Computed tomography, Image size 512x512 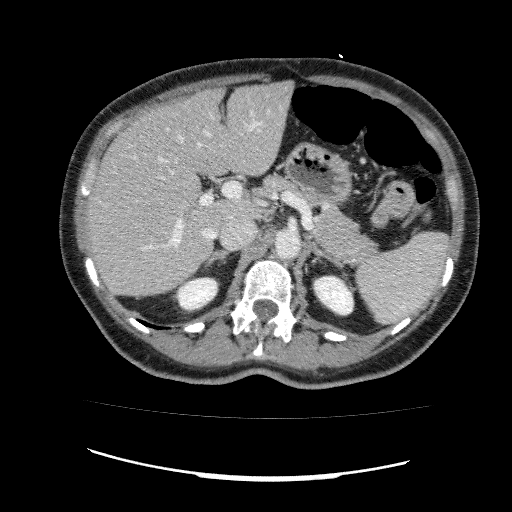

Kidney: bounding box {"x1": 178, "y1": 278, "x2": 216, "y2": 308}, {"x1": 315, "y1": 277, "x2": 352, "y2": 314}.
Liver: bounding box {"x1": 85, "y1": 80, "x2": 294, "y2": 296}.